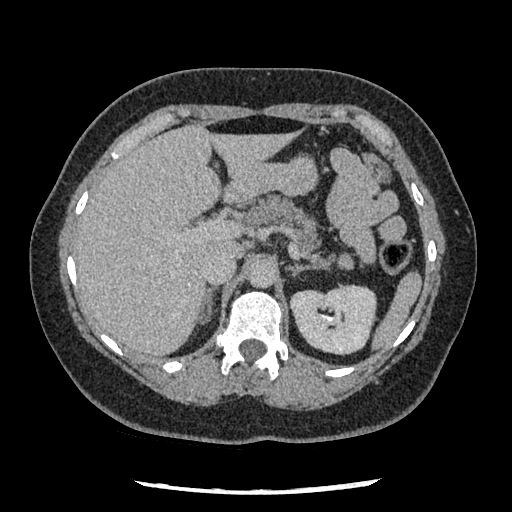

Computed tomography
Pancreas — (249,195,339,266).
Pancreatic tumor — (338,253,354,269).